Computed tomography, Field of view 345 mm wide, 2.50 mm slice spacing
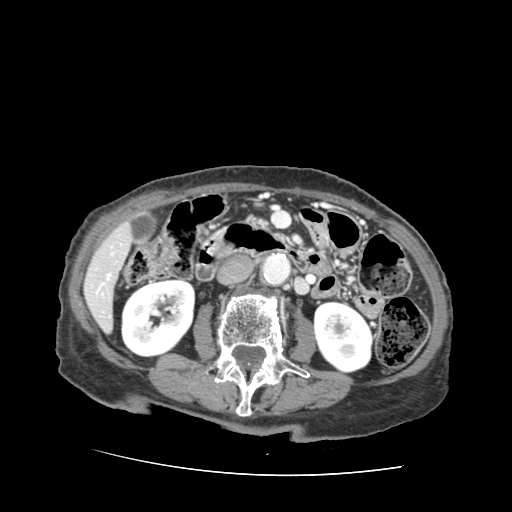

Pancreas: rect(245, 213, 270, 230).